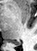
Medial temporal lobe; MRI slice
- posterior hippocampus: (12,41,20,45)